Head; Slice 83 of 155; Image size 240x240
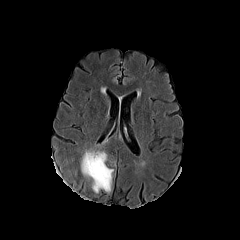
FLAIR MR.
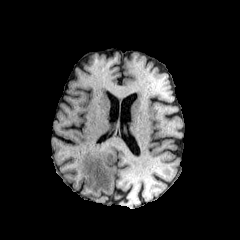
Same slice, T1-weighted MRI.
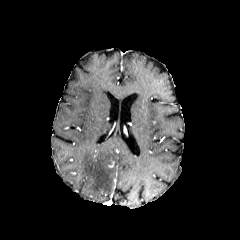
Post-contrast T1-weighted MR of the same slice.
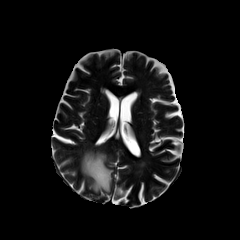
T2-weighted MRI.
Edema — region(80, 150, 112, 193).